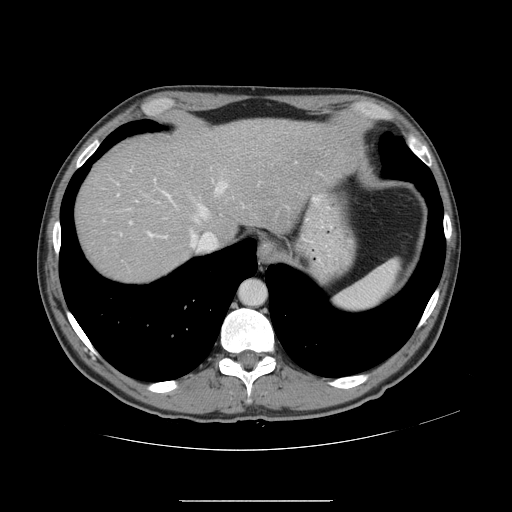

Liver | Computed tomography
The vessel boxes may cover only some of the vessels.
Hepatic vessel = (left=216, top=181, right=226, bottom=193), (left=190, top=232, right=215, bottom=247), (left=192, top=217, right=198, bottom=220), (left=130, top=222, right=131, bottom=223), (left=117, top=194, right=118, bottom=195), (left=198, top=205, right=208, bottom=219), (left=165, top=193, right=170, bottom=198), (left=148, top=232, right=162, bottom=236).